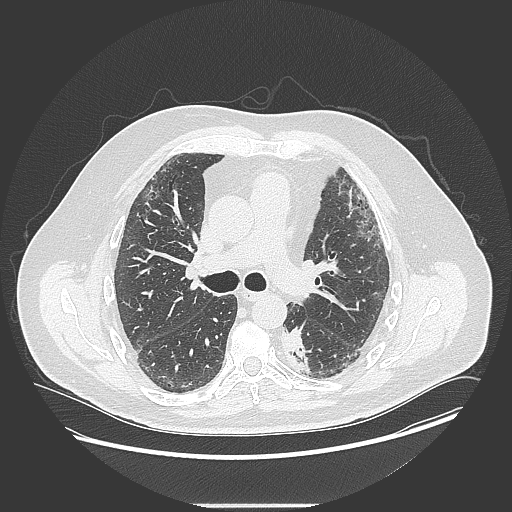

Lung, CT
{"lung_tumor": ["[286, 302, 300, 314]", "[281, 319, 311, 374]"]}